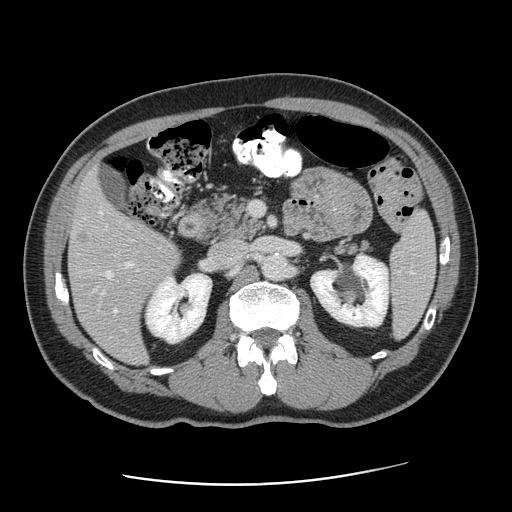
CT; Liver

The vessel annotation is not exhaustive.
Segmented structures:
* liver tumor: [x1=76, y1=230, x2=90, y2=242]
* hepatic vessel: [x1=99, y1=212, x2=102, y2=213], [x1=107, y1=270, x2=112, y2=276], [x1=123, y1=262, x2=132, y2=266], [x1=114, y1=309, x2=116, y2=312]